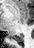 Medial temporal lobe | Image size 34x48 | MR

<segmentation>
  <posterior_hippocampus>box=[13, 35, 22, 41]</posterior_hippocampus>
</segmentation>